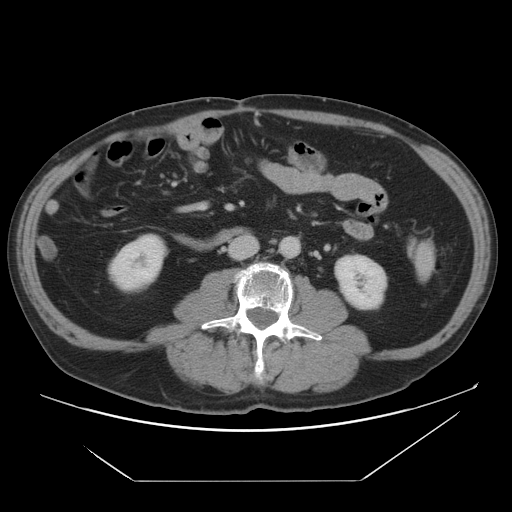
Computed tomography, Abdomen, 512x512
2 kidney regions are bounded by left=111, top=236, right=163, bottom=288; left=335, top=256, right=385, bottom=308.